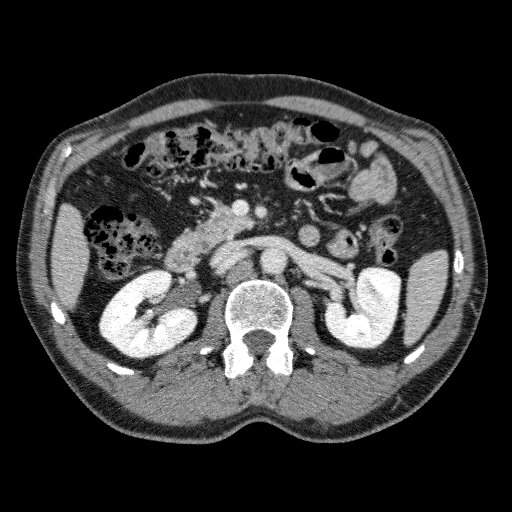 Computed tomography | Abdomen | Image size 512x512
Kidney at x1=100, y1=271, x2=196, y2=356; x1=325, y1=268, x2=399, y2=347.
Liver at x1=52, y1=204, x2=89, y2=308.